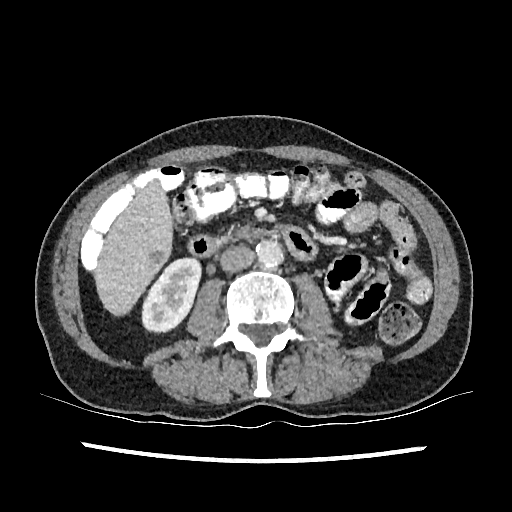
Computed tomography.
Annotated regions:
- liver: <box>96,178,170,314</box>
- kidney: <box>143,259,200,331</box>
- hepatic lesion: <box>149,250,163,263</box>